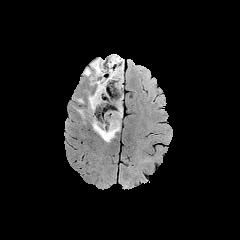
FLAIR MRI.
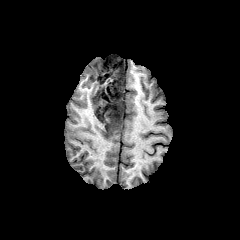
Same slice, T1-weighted magnetic resonance.
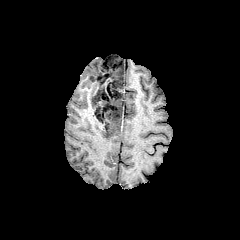
Post-contrast T1-weighted MR.
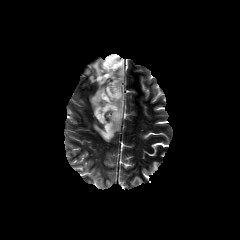
T2-weighted MR of the same slice.
240x240
4 edema regions appear at rect(119, 62, 123, 87); rect(93, 106, 123, 142); rect(84, 59, 106, 89); rect(88, 92, 106, 111). 3 non-enhancing tumor core regions are located at rect(96, 57, 121, 89); rect(112, 104, 121, 118); rect(94, 88, 105, 101).